Slice 81/455. CT. 512x512. 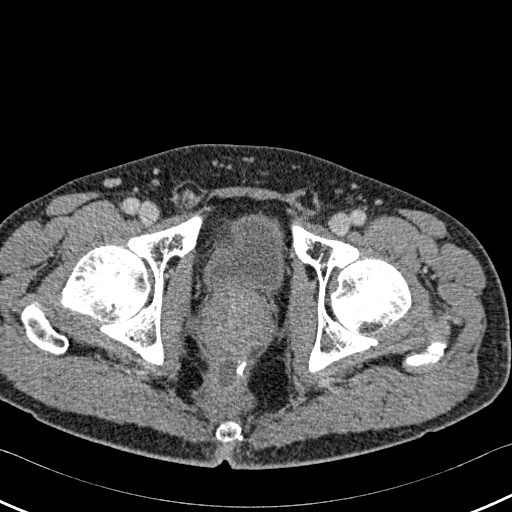

bone: l=61, t=217, r=201, b=365; l=406, t=342, r=445, b=365; l=22, t=304, r=67, b=353; l=293, t=226, r=410, b=371; l=216, t=422, r=243, b=441 | urinary bladder: l=203, t=213, r=285, b=302